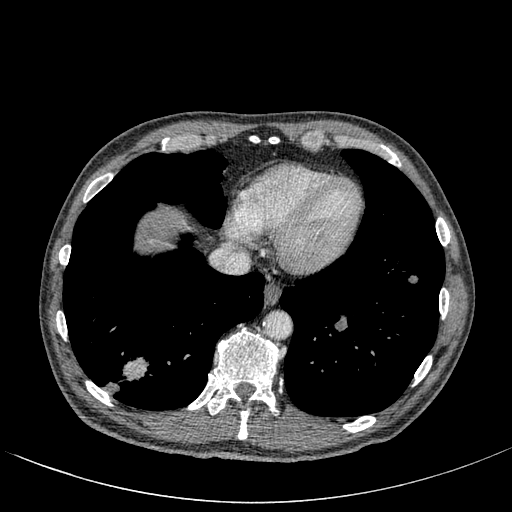 CT scan slice
The liver lies within 149, 217, 172, 238.